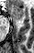
MR. Image size 34x53. Medial temporal lobe.

The anterior hippocampus appears at box(12, 6, 22, 19).